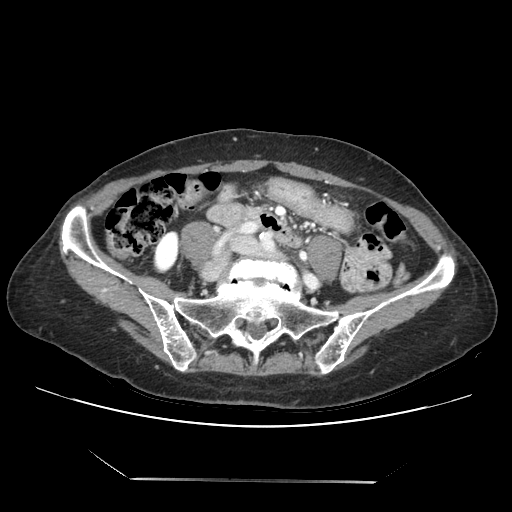

512x512; Abdomen; Computed tomography

The pancreas is bounded by [x1=207, y1=191, x2=259, y2=229].